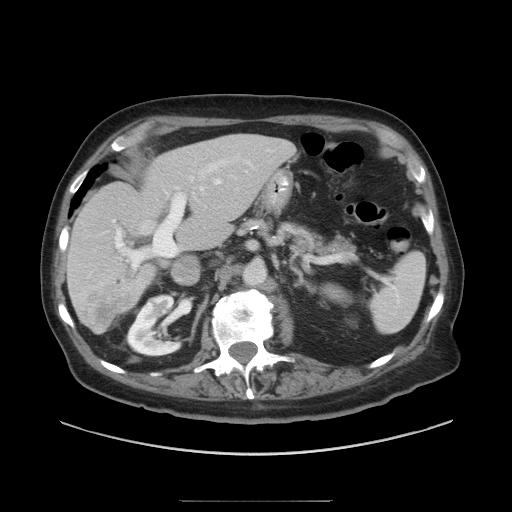

Liver. CT.

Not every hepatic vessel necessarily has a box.
Hepatic vessel: 188, 175, 194, 181; 111, 219, 115, 222; 114, 187, 186, 269; 141, 222, 151, 231; 193, 193, 194, 195; 199, 185, 204, 193; 215, 179, 221, 184; 198, 160, 226, 179.
Liver tumor: 87, 286, 132, 327.